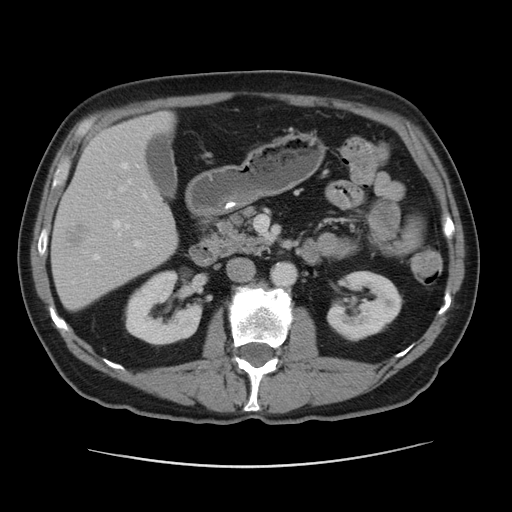

CT | Abdomen

The focal liver lesion is located at <box>66,225,88,243</box>. The liver is bounded by <box>51,113,177,306</box>. 2 kidney regions appear at <box>126,272,200,343</box>, <box>327,271,402,340</box>.